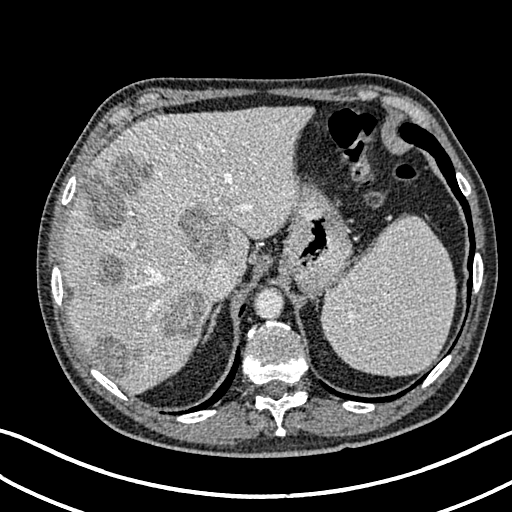 Computed tomography, Liver

liver: {"x1": 196, "y1": 301, "x2": 208, "y2": 329}, {"x1": 64, "y1": 108, "x2": 311, "y2": 391} | hepatic lesion: {"x1": 78, "y1": 278, "x2": 91, "y2": 301}, {"x1": 93, "y1": 334, "x2": 142, "y2": 378}, {"x1": 135, "y1": 220, "x2": 142, "y2": 231}, {"x1": 178, "y1": 205, "x2": 229, "y2": 263}, {"x1": 83, "y1": 154, "x2": 154, "y2": 229}, {"x1": 99, "y1": 256, "x2": 124, "y2": 285}, {"x1": 160, "y1": 291, "x2": 206, "y2": 340}